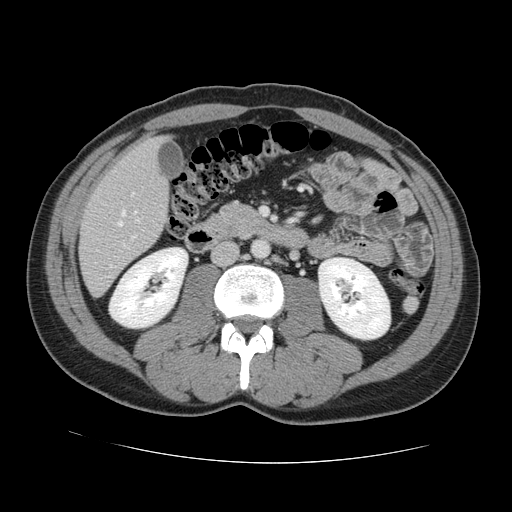

Liver, Computed tomography
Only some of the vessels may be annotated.
Segmented structures:
* hepatic vessel: [x1=109, y1=264, x2=112, y2=267], [x1=134, y1=211, x2=136, y2=213], [x1=136, y1=218, x2=139, y2=221], [x1=131, y1=193, x2=134, y2=195], [x1=131, y1=235, x2=135, y2=238], [x1=121, y1=210, x2=124, y2=215], [x1=118, y1=222, x2=122, y2=225]